Abdomen; CT slice; Image size 512x512

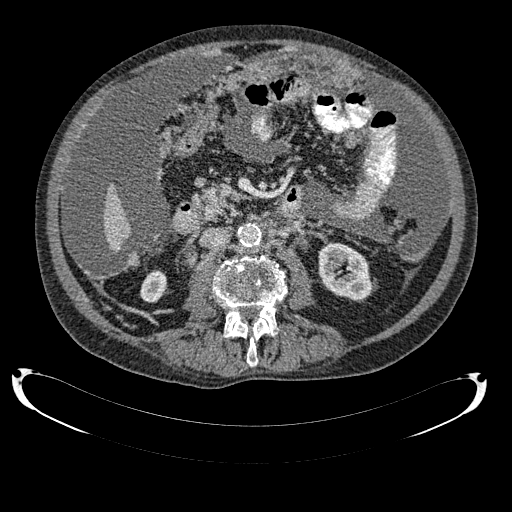
2 kidney regions appear at left=319, top=243, right=371, bottom=299; left=141, top=271, right=166, bottom=301. The liver is located at left=104, top=184, right=129, bottom=251.